Brain.
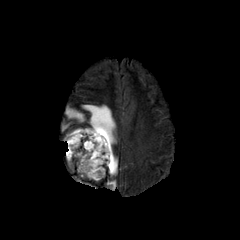
FLAIR MR image.
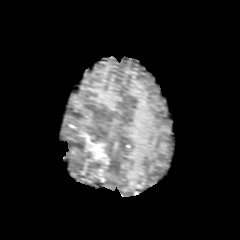
T1-weighted MR image.
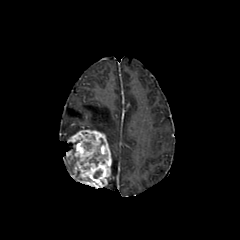
Post-contrast T1-weighted MR image of the same slice.
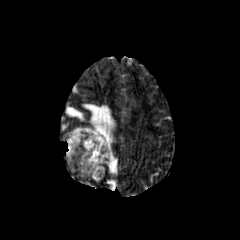
Same slice, T2-weighted magnetic resonance.
Enhancing tumor: bounding box region(65, 127, 112, 187).
Edema: bounding box region(112, 149, 117, 174); region(108, 180, 115, 190); region(65, 106, 84, 121); region(82, 104, 116, 146).